CT | Abdomen | Image size 512x512 | Slice 152/188

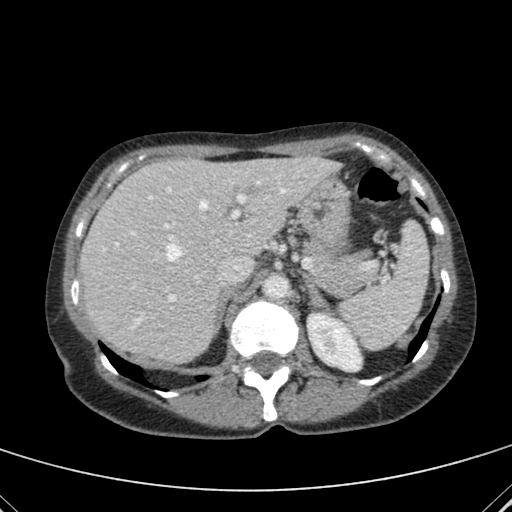

The kidney lies within box=[308, 314, 361, 365]. The liver lies within box=[80, 157, 338, 362].